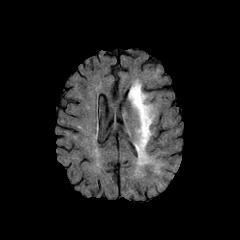
FLAIR MRI.
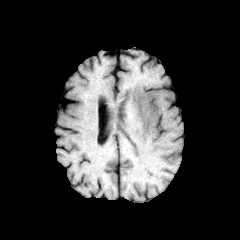
T1-weighted magnetic resonance of the same slice.
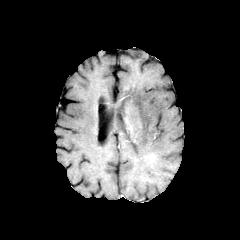
Post-contrast T1-weighted MR.
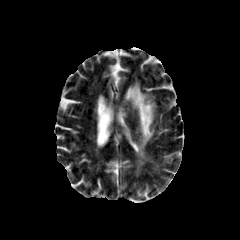
T2-weighted MRI.
Brain
<segmentation>
  <edema>(left=128, top=81, right=157, bottom=165)</edema>
</segmentation>